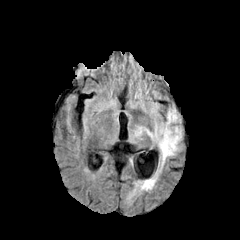
FLAIR magnetic resonance.
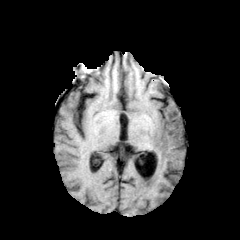
T1-weighted MR image.
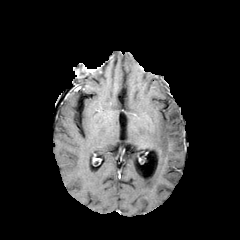
Post-contrast T1-weighted magnetic resonance.
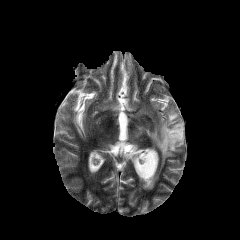
Same slice, T2-weighted magnetic resonance.
Image size 240x240.
Edema: bounding box [x1=131, y1=106, x2=183, y2=171], [x1=129, y1=173, x2=158, y2=199].